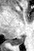

MRI slice, Hippocampus, 34x51 px
<segmentation>
  <posterior_hippocampus>rect(7, 36, 24, 44)</posterior_hippocampus>
</segmentation>